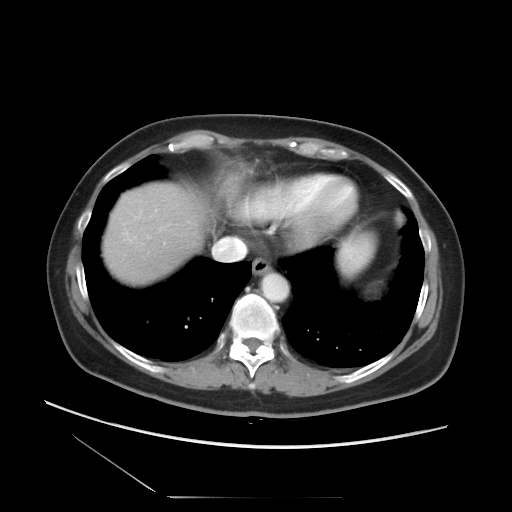

Abdomen. CT image. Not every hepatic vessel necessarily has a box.
{"hepatic_vessel": ["213,237,246,260"]}